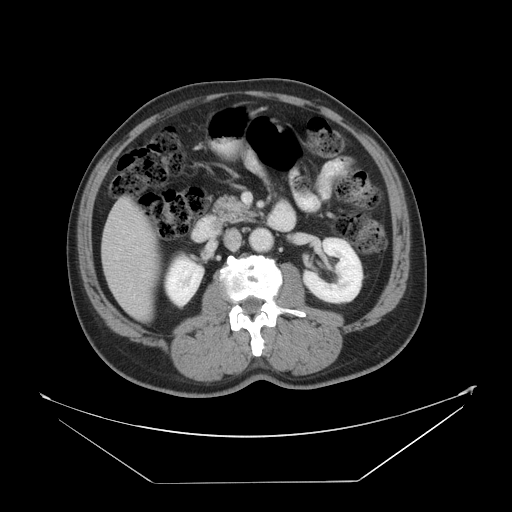
CT image
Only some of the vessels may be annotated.
Hepatic vessel — 136, 246, 142, 251; 129, 284, 132, 289.